CT 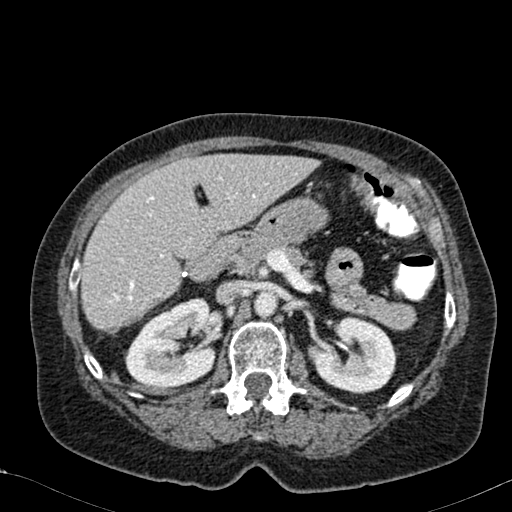 The liver is bounded by 81:155:318:329. 2 kidney regions are located at 309:318:395:392, 126:299:214:388.